CT image. Abdomen. Slice 467 of 677.

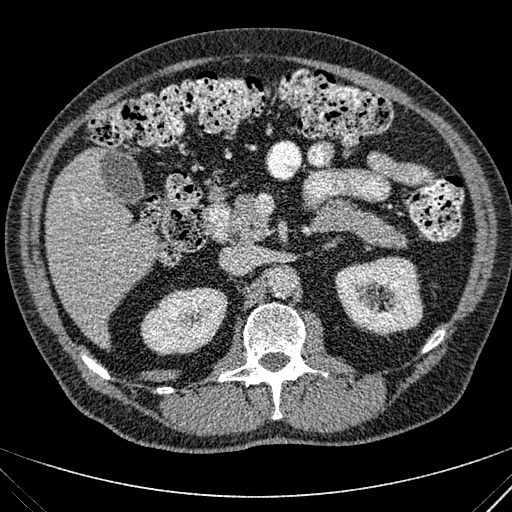

{"liver": ["(left=45, top=148, right=158, bottom=344)"], "kidney": ["(left=336, top=257, right=422, bottom=334)", "(left=141, top=288, right=227, bottom=353)"]}